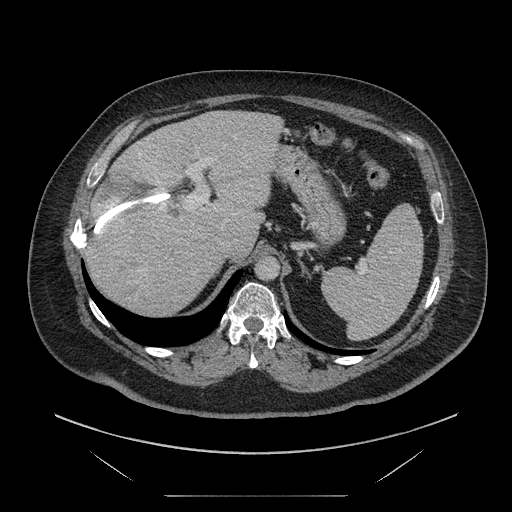

CT slice
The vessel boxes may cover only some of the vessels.
{"liver_tumor": ["[92,175,177,226]"], "hepatic_vessel": ["[183,153,221,212]", "[189,221,191,222]", "[221,153,222,154]"]}